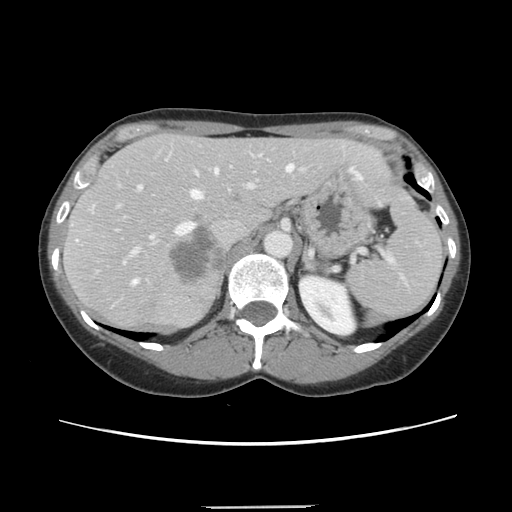
Liver, CT scan slice
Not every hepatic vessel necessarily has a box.
13 hepatic vessel regions are located at [286, 164, 292, 171], [194, 170, 197, 174], [175, 222, 193, 234], [90, 206, 92, 212], [215, 168, 217, 172], [131, 280, 137, 284], [190, 189, 202, 198], [123, 260, 124, 263], [130, 248, 137, 254], [150, 235, 153, 238], [247, 184, 252, 187], [138, 185, 141, 189], [76, 239, 77, 241]. The liver tumor appears at [170, 234, 222, 280].